CT image; Abdomen 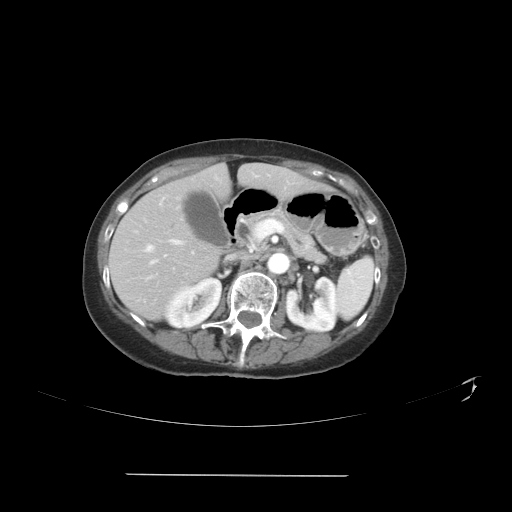
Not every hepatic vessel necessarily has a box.
hepatic vessel: x1=159 y1=198 x2=164 y2=204, x1=170 y1=239 x2=182 y2=244, x1=134 y1=230 x2=137 y2=232, x1=150 y1=260 x2=157 y2=264, x1=191 y1=251 x2=193 y2=253, x1=144 y1=245 x2=152 y2=251, x1=164 y1=254 x2=166 y2=256, x1=267 y1=174 x2=269 y2=176